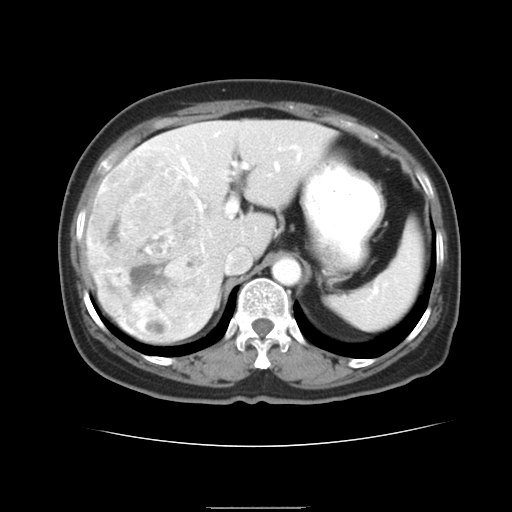
512x512. Liver. CT scan slice.

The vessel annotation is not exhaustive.
<segmentation>
  <hepatic_vessel>278:147:280:150, 290:145:300:158, 189:177:196:185, 214:132:218:136, 225:202:237:218, 196:202:204:218, 243:164:246:167, 179:159:187:175, 273:163:278:169</hepatic_vessel>
  <liver_tumor>87:154:208:341</liver_tumor>
</segmentation>